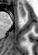
MRI

anterior_hippocampus:
  - 19 5 25 16